MRI; Slice index 43; Field of view 400 mm wide, 1.37 mm slice spacing; Heart

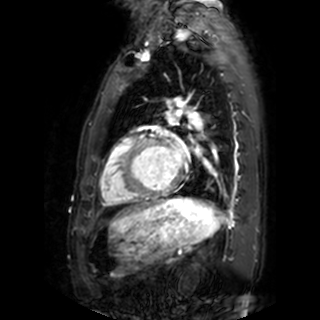 The left atrium is at [172, 144, 184, 164].